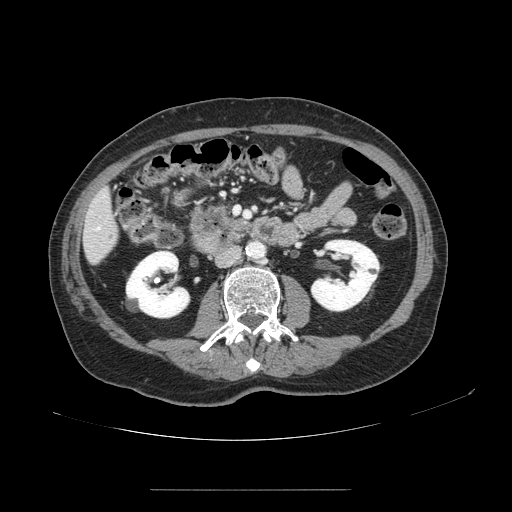

Computed tomography; Abdomen

Pancreas at <bbox>192, 205, 250, 250</bbox>.